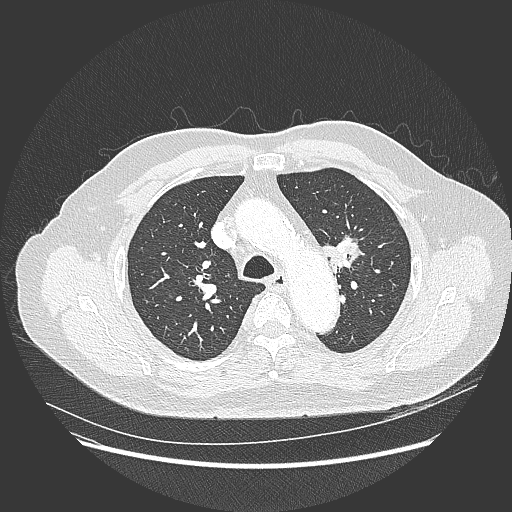

512x512 px, Lung, CT slice

lung_tumor:
  - (left=322, top=235, right=362, bottom=274)